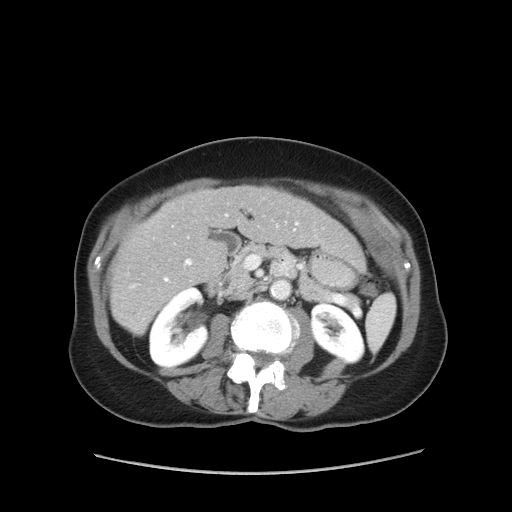

Image size 512x512; CT slice; Liver
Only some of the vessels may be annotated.
5 hepatic vessel regions are located at (165, 278, 167, 280), (184, 258, 192, 265), (225, 214, 227, 215), (130, 284, 135, 288), (295, 222, 298, 224).